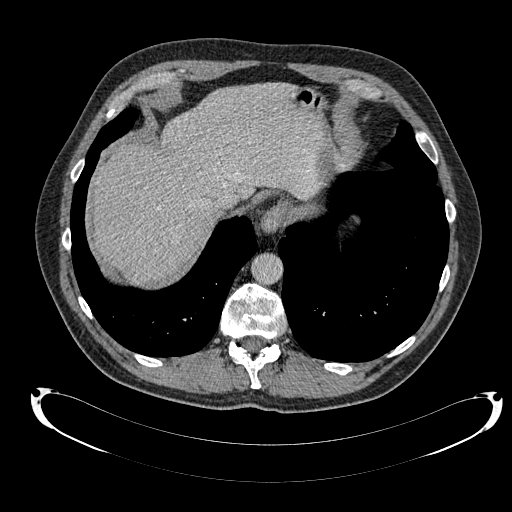 Liver. CT slice. Image size 512x512. Liver = box=[95, 84, 327, 283].